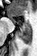 MR image, Image size 37x56
2 anterior hippocampus regions are located at 23,23,30,24; 8,14,15,24. The posterior hippocampus lies within 17,25,31,44.